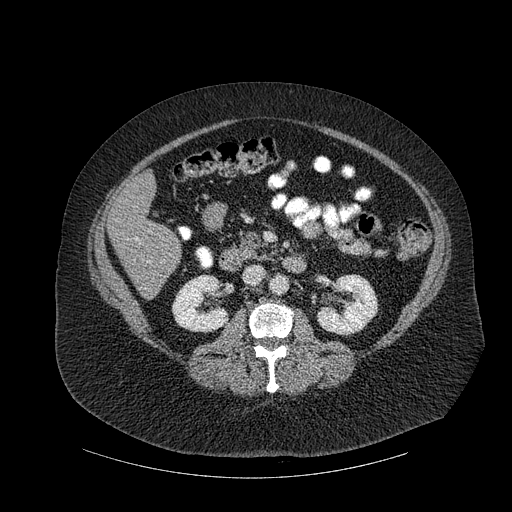 CT scan slice
• kidney: {"x1": 318, "y1": 275, "x2": 377, "y2": 334}, {"x1": 172, "y1": 275, "x2": 227, "y2": 331}
• bone: {"x1": 249, "y1": 303, "x2": 292, "y2": 337}, {"x1": 254, "y1": 345, "x2": 287, "y2": 392}, {"x1": 359, "y1": 189, "x2": 368, "y2": 197}
• liver: {"x1": 108, "y1": 174, "x2": 182, "y2": 298}